Head
FLAIR magnetic resonance.
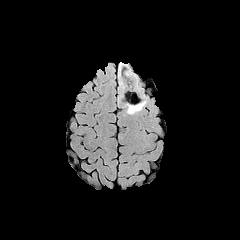
T1-weighted magnetic resonance.
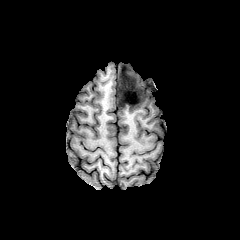
Post-contrast T1-weighted magnetic resonance.
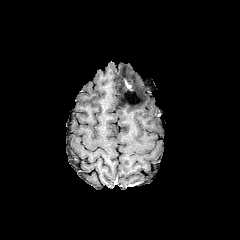
T2-weighted MR image.
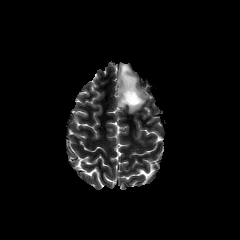
Non-enhancing tumor core — {"x1": 118, "y1": 74, "x2": 141, "y2": 105}.
Edema — {"x1": 127, "y1": 92, "x2": 136, "y2": 101}, {"x1": 117, "y1": 66, "x2": 147, "y2": 114}, {"x1": 118, "y1": 67, "x2": 122, "y2": 87}.